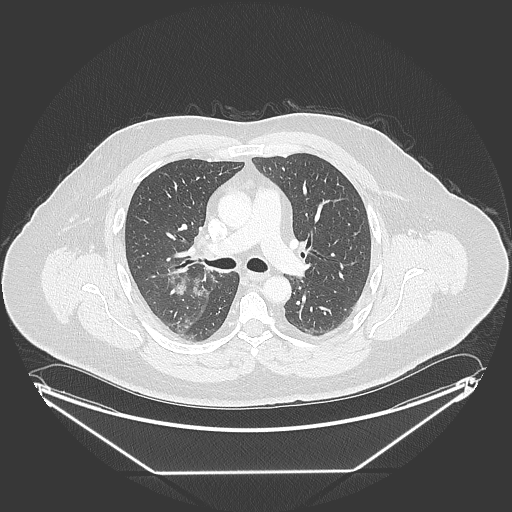
Chest, CT image

{
  "lung_tumor": [
    "(x1=167, y1=267, x2=209, y2=296)",
    "(x1=202, y1=266, x2=222, y2=283)"
  ]
}